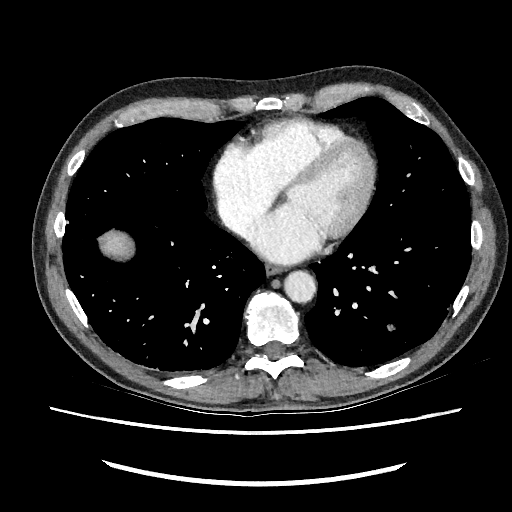

CT scan slice; Abdomen

liver: (102,233,125,253)